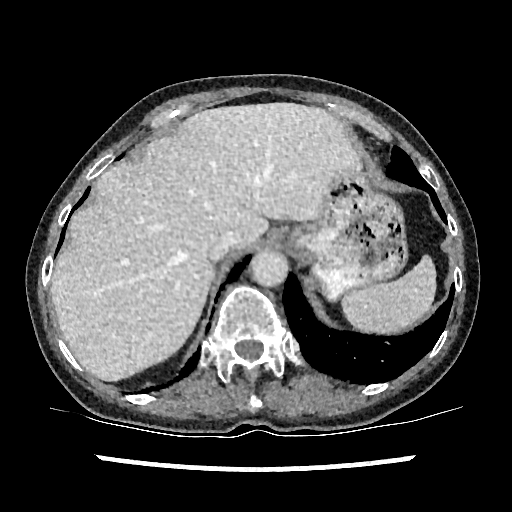
CT scan slice | Liver | 512x512
{
  "liver": [
    "rect(52, 103, 356, 379)"
  ]
}